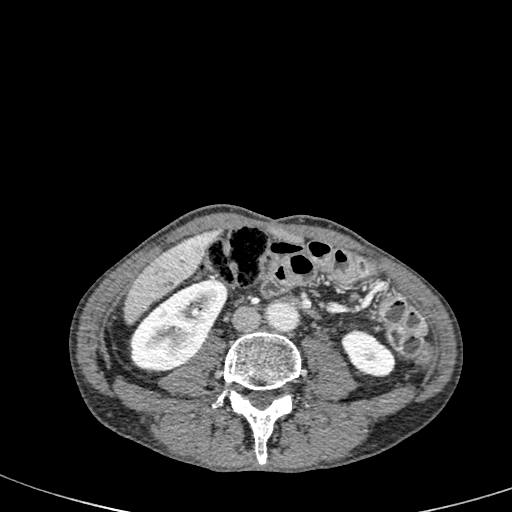

Image size 512x512. Computed tomography.

Segmented structures:
* kidney: x1=342 y1=331 x2=394 y2=375, x1=131 y1=280 x2=227 y2=370
* liver: x1=124 y1=229 x2=222 y2=324